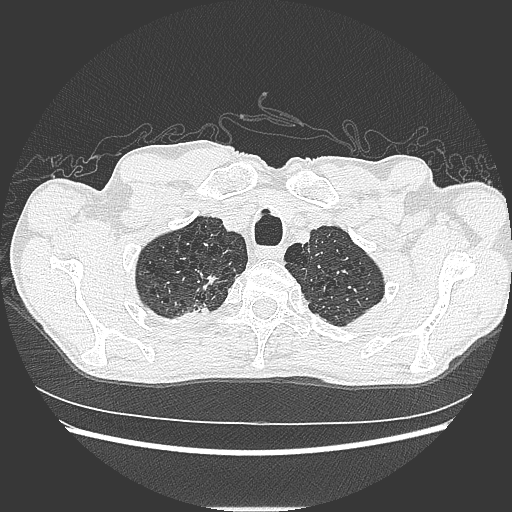

Lung, CT slice, 512x512 px

{
  "lung_tumor": [
    "x1=171, y1=274, x2=227, y2=320"
  ]
}